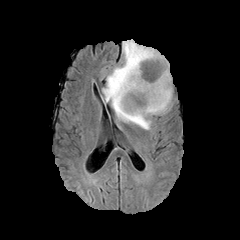
FLAIR magnetic resonance.
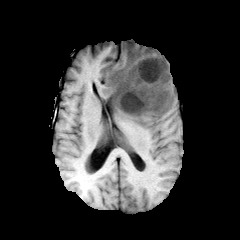
T1-weighted MRI.
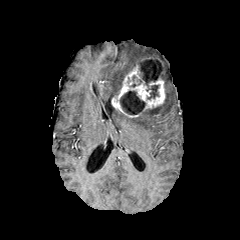
Post-contrast T1-weighted magnetic resonance of the same slice.
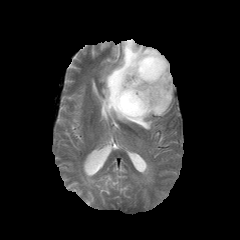
T2-weighted magnetic resonance of the same slice.
Image size 240x240 | Head
2 non-enhancing tumor core regions are bounded by [119, 90, 145, 114], [140, 61, 159, 98]. The edema is located at [102, 39, 173, 129]. The enhancing tumor lies within [111, 57, 165, 118].